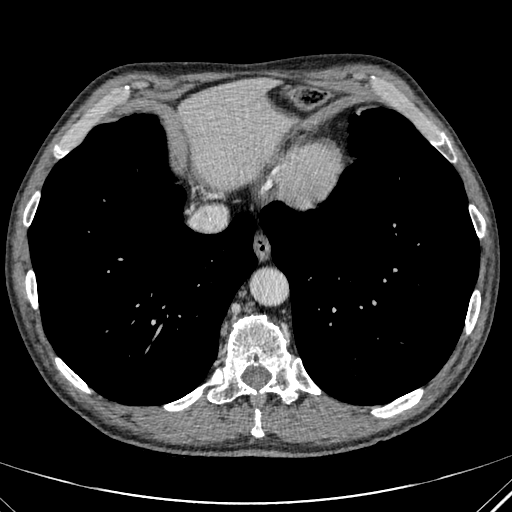

CT image; 512x512 px

The liver is at left=178, top=78, right=292, bottom=185.